Computed tomography.

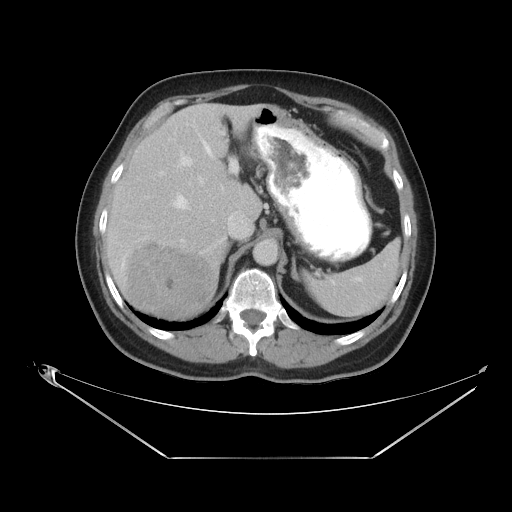

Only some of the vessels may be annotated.
{
  "hepatic_vessel": [
    "rect(174, 195, 185, 206)",
    "rect(219, 131, 224, 133)",
    "rect(178, 154, 191, 166)",
    "rect(230, 159, 236, 163)"
  ],
  "liver_tumor": [
    "rect(125, 239, 217, 319)"
  ]
}